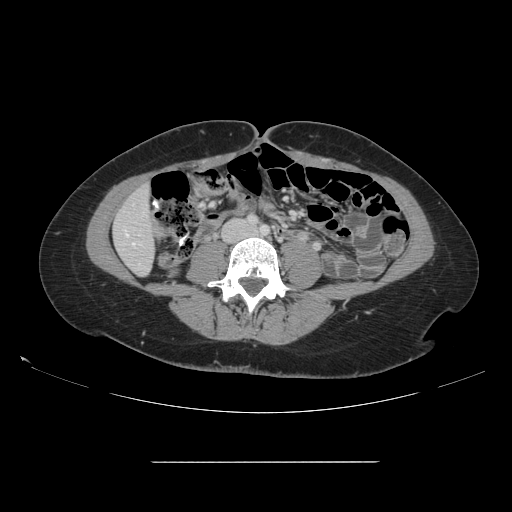

Liver, Image size 512x512, CT scan slice
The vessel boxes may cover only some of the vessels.
3 hepatic vessel regions are located at [x1=133, y1=242, x2=136, y2=245], [x1=138, y1=243, x2=140, y2=244], [x1=124, y1=229, x2=127, y2=235].